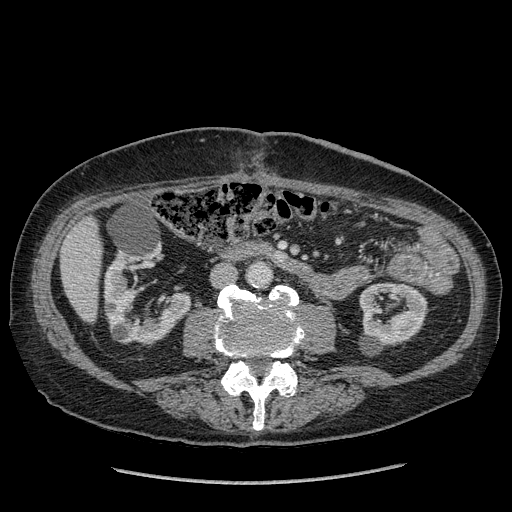 CT slice. Liver. liver: (60, 217, 101, 323) | kidney: (360, 283, 426, 344), (104, 252, 190, 342)